Cardiac | Field of view 400 mm wide, 1.37 mm slice spacing | Magnetic resonance

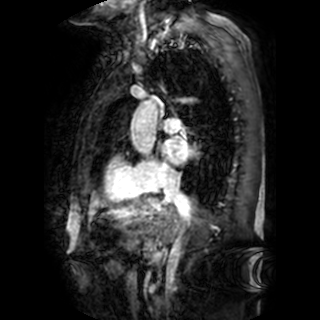
The left atrium is at (left=163, top=136, right=193, bottom=163).